240x240 px | Slice index 63
FLAIR MR.
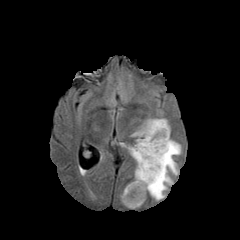
T1-weighted magnetic resonance.
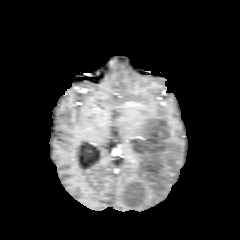
Post-contrast T1-weighted MR image.
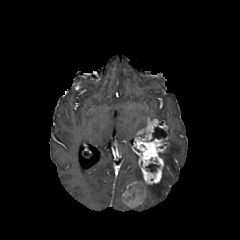
T2-weighted magnetic resonance.
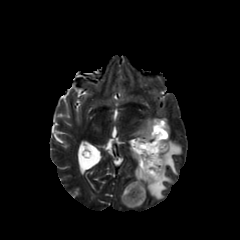
Edema: bounding box <bbox>146, 138, 181, 200</bbox>, <bbox>126, 146, 141, 179</bbox>.
Enhancing tumor: bounding box <bbox>121, 119, 169, 207</bbox>.
Non-enhancing tumor core: bounding box <bbox>151, 127, 167, 140</bbox>, <bbox>148, 164, 158, 172</bbox>.